FLAIR MRI.
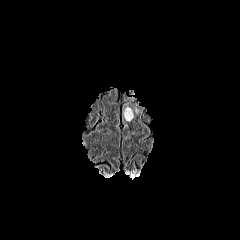
T1-weighted MR.
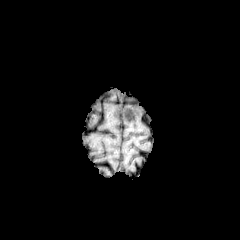
Post-contrast T1-weighted MR image.
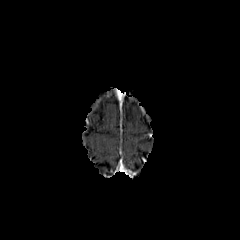
T2-weighted magnetic resonance.
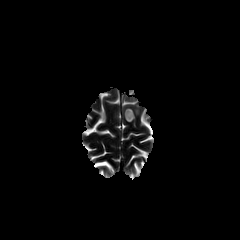
Brain
The edema lies within left=125, top=106, right=134, bottom=120.